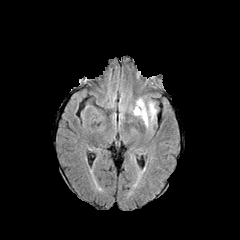
FLAIR MRI.
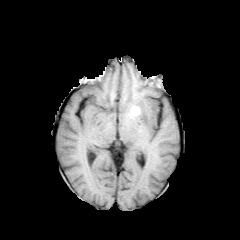
T1-weighted magnetic resonance.
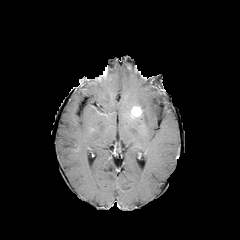
Post-contrast T1-weighted magnetic resonance of the same slice.
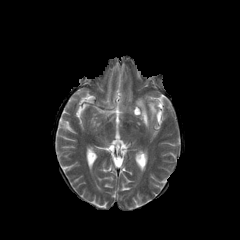
T2-weighted MRI.
Enhancing tumor — bbox=[130, 106, 142, 116].
Edema — bbox=[149, 102, 156, 119]; bbox=[136, 98, 149, 126].